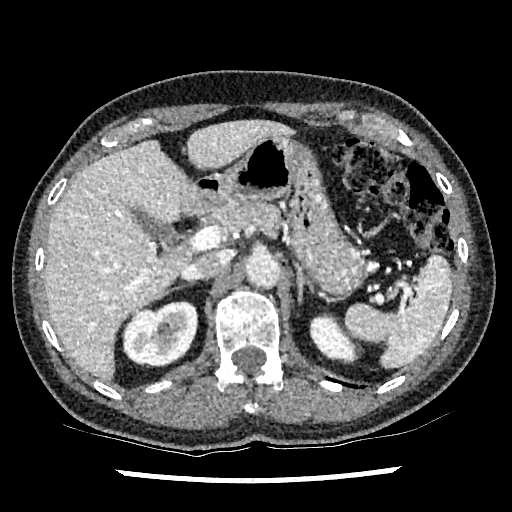

Computed tomography
Segmented structures:
- kidney: <box>125,303,196,364</box>, <box>312,318,352,358</box>
- liver: <box>45,140,195,379</box>, <box>187,121,294,169</box>